FLAIR MR.
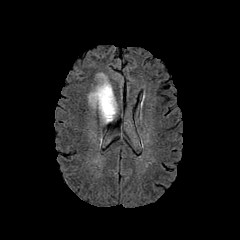
T1-weighted MR image.
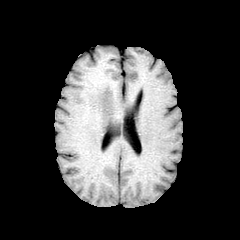
Post-contrast T1-weighted MR.
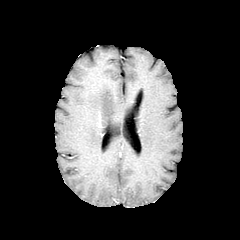
T2-weighted magnetic resonance.
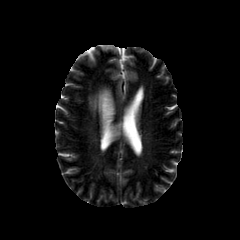
Image size 240x240
Edema: {"x1": 88, "y1": 74, "x2": 117, "y2": 124}.